Image size 32x52 | MRI slice
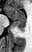

Annotated regions:
- posterior hippocampus: (x1=13, y1=23, x2=25, y2=30)
- anterior hippocampus: (x1=4, y1=6, x2=26, y2=22)